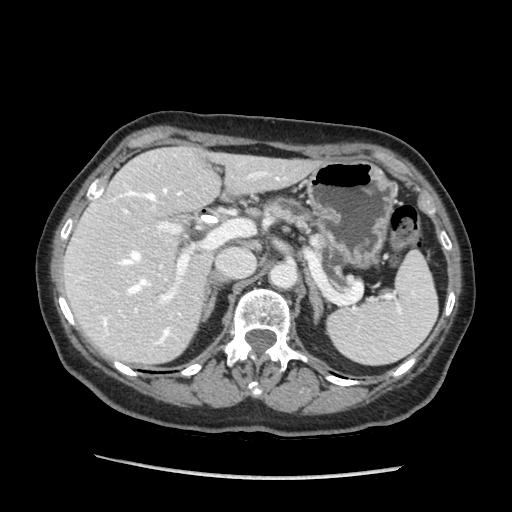 512x512 px | CT image
The pancreas is bounded by {"x1": 266, "y1": 199, "x2": 348, "y2": 290}.